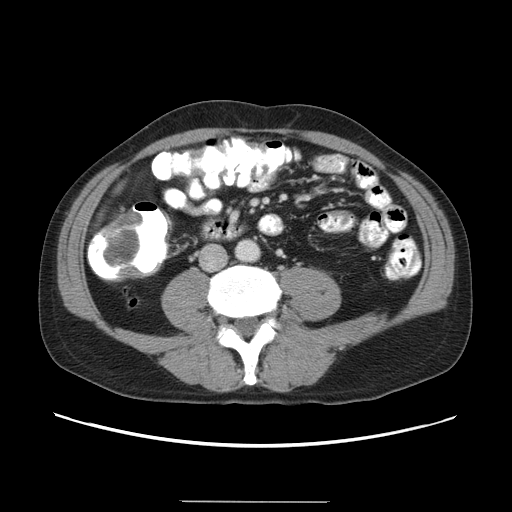 CT image. Colon tumor: [100, 212, 142, 278].